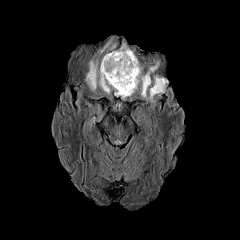
FLAIR MR.
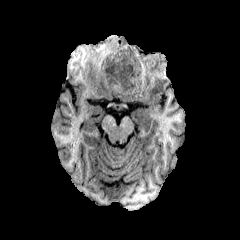
T1-weighted magnetic resonance of the same slice.
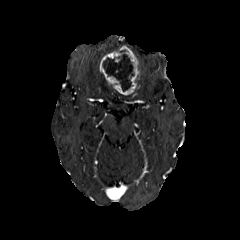
Post-contrast T1-weighted MR image.
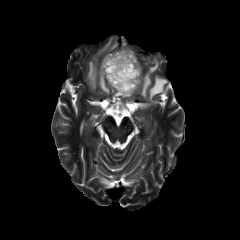
T2-weighted MR.
Head
Non-enhancing tumor core: bounding box 102, 54, 133, 91.
Enhancing tumor: bounding box 98, 44, 141, 96.
Edema: bounding box 141, 61, 168, 103; 84, 36, 118, 94.